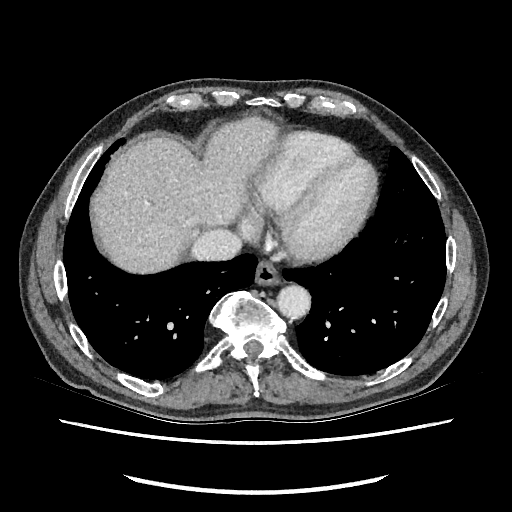 CT scan slice

The liver is bounded by [96,120,274,272].